FLAIR MR image.
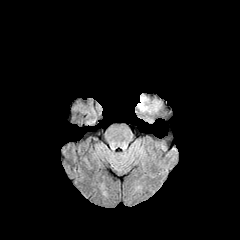
T1-weighted MR.
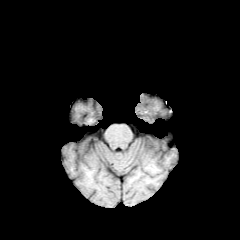
Post-contrast T1-weighted MR.
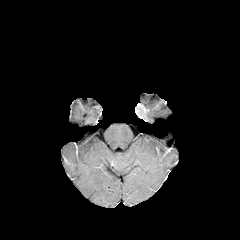
T2-weighted MRI.
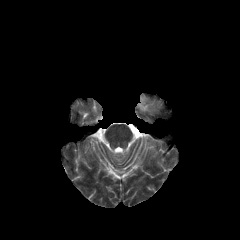
The non-enhancing tumor core is bounded by (left=139, top=101, right=151, bottom=112). 2 edema regions are located at (left=149, top=101, right=160, bottom=113), (left=140, top=94, right=149, bottom=102).